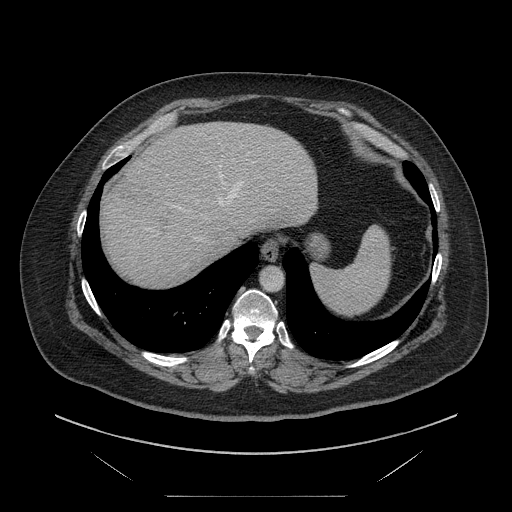 Liver. CT slice. 512x512. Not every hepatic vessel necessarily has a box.
Annotated regions:
• hepatic vessel: x1=217, y1=178, x2=243, y2=210; x1=192, y1=236, x2=204, y2=241